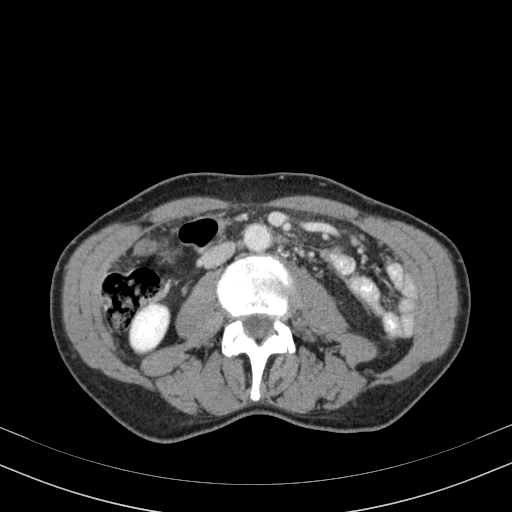
CT slice | Abdomen

Annotated regions:
• kidney: bbox=[130, 305, 168, 350]